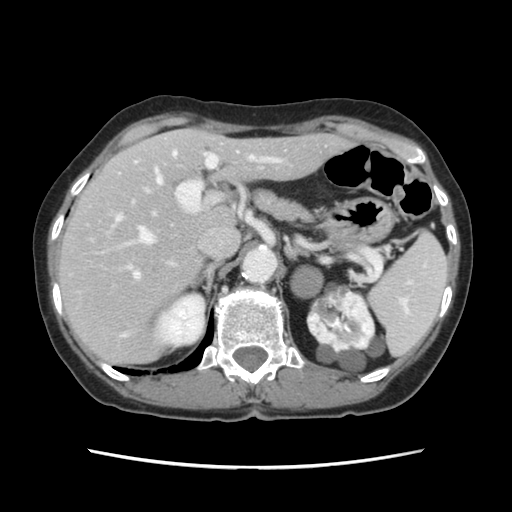

512x512 px | Computed tomography
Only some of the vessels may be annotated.
11 hepatic vessel regions are located at (x1=153, y1=213, x2=154, y2=214), (x1=134, y1=271, x2=139, y2=278), (x1=128, y1=266, x2=131, y2=268), (x1=173, y1=152, x2=176, y2=155), (x1=155, y1=169, x2=161, y2=183), (x1=134, y1=161, x2=136, y2=163), (x1=204, y1=153, x2=208, y2=156), (x1=139, y1=227, x2=152, y2=243), (x1=249, y1=156, x2=254, y2=160), (x1=261, y1=159, x2=281, y2=162), (x1=115, y1=215, x2=121, y2=221).